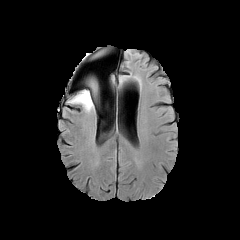
FLAIR MRI.
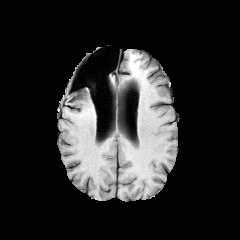
Same slice, T1-weighted MR image.
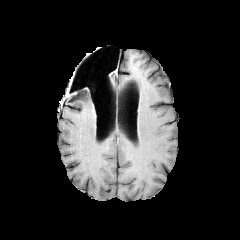
Post-contrast T1-weighted MR image.
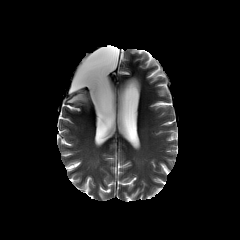
T2-weighted MR.
Head. Image size 240x240.
<segmentation>
  <edema>x1=90 y1=81 x2=97 y2=90, x1=68 y1=89 x2=95 y2=114</edema>
</segmentation>